Brain; 240x240 px
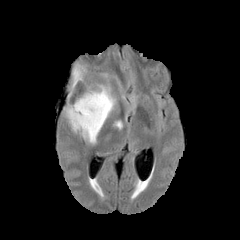
FLAIR MR image.
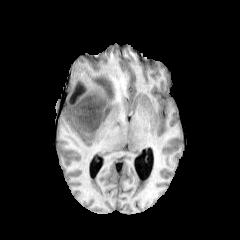
Same slice, T1-weighted MR.
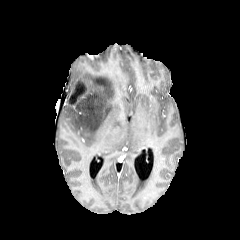
Post-contrast T1-weighted MR.
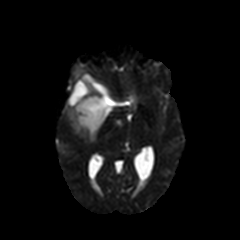
T2-weighted MR.
Edema — <bbox>135, 182, 145, 192</bbox>, <bbox>122, 96, 135, 107</bbox>, <bbox>101, 83, 118, 102</bbox>, <bbox>114, 120, 122, 128</bbox>, <bbox>64, 64, 119, 143</bbox>.
Non-enhancing tumor core — <bbox>92, 81, 120, 105</bbox>, <bbox>75, 86, 87, 101</bbox>, <bbox>79, 97, 104, 129</bbox>.